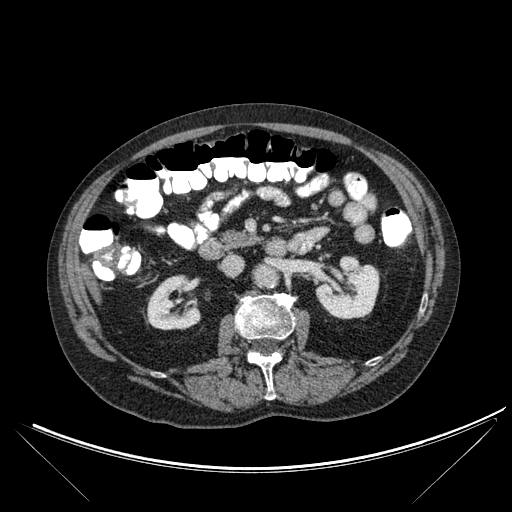

Liver. CT scan slice. liver:
  - (left=86, top=275, right=100, bottom=302)
bone:
  - (left=248, top=352, right=281, bottom=399)
  - (left=235, top=293, right=295, bottom=339)
kidney:
  - (left=148, top=275, right=199, bottom=329)
  - (left=316, top=257, right=378, bottom=318)